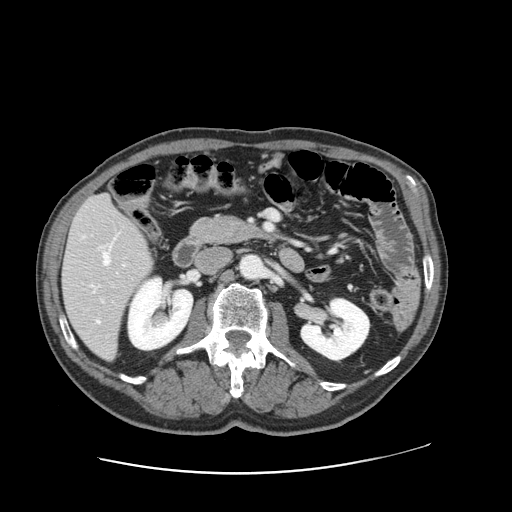
CT slice. Abdomen.
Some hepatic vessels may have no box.
Hepatic vessel: bbox(95, 285, 99, 289); bbox(103, 252, 109, 264); bbox(96, 320, 99, 322).